FLAIR MR.
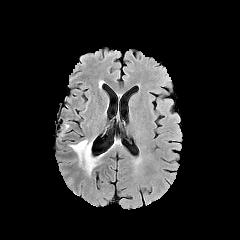
T1-weighted MR.
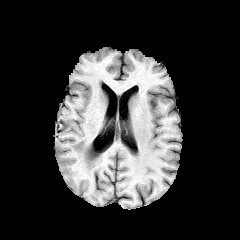
Post-contrast T1-weighted MRI.
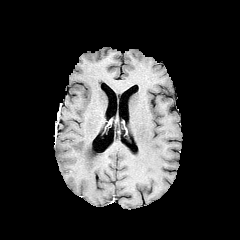
T2-weighted MRI.
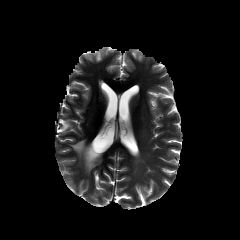
240x240 px, Head
edema:
  - 69,139,99,174